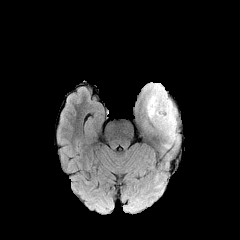
FLAIR MRI.
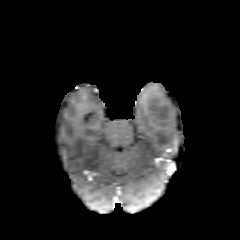
T1-weighted MR of the same slice.
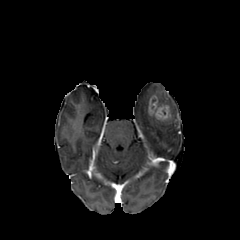
Post-contrast T1-weighted MR image.
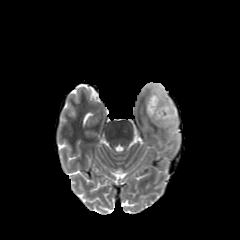
Same slice, T2-weighted MRI.
{"edema": ["bbox(145, 83, 179, 142)"], "enhancing_tumor": ["bbox(148, 95, 170, 120)"]}